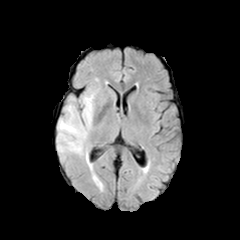
FLAIR MR.
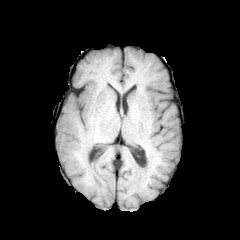
Same slice, T1-weighted MRI.
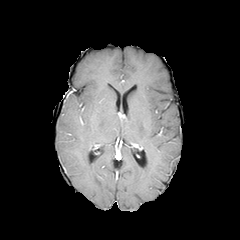
Same slice, post-contrast T1-weighted MR.
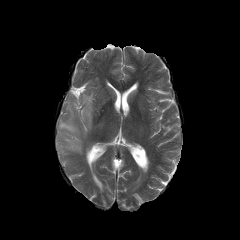
T2-weighted magnetic resonance.
Head
Edema: (left=56, top=89, right=96, bottom=161).